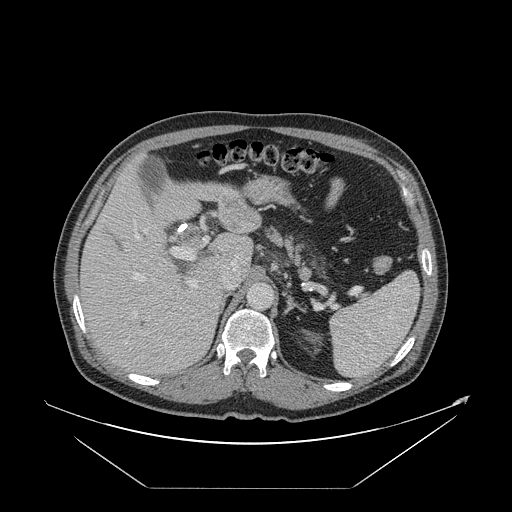
CT slice. Abdomen.

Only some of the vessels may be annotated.
Hepatic vessel — [x1=171, y1=224, x2=187, y2=240], [x1=216, y1=253, x2=244, y2=289], [x1=203, y1=237, x2=207, y2=243], [x1=187, y1=280, x2=196, y2=287], [x1=212, y1=213, x2=218, y2=216], [x1=202, y1=220, x2=204, y2=229], [x1=134, y1=226, x2=138, y2=238], [x1=211, y1=290, x2=216, y2=291], [x1=133, y1=274, x2=142, y2=280], [x1=133, y1=311, x2=136, y2=317], [x1=171, y1=247, x2=194, y2=260], [x1=143, y1=229, x2=147, y2=232], [x1=196, y1=194, x2=214, y2=199].